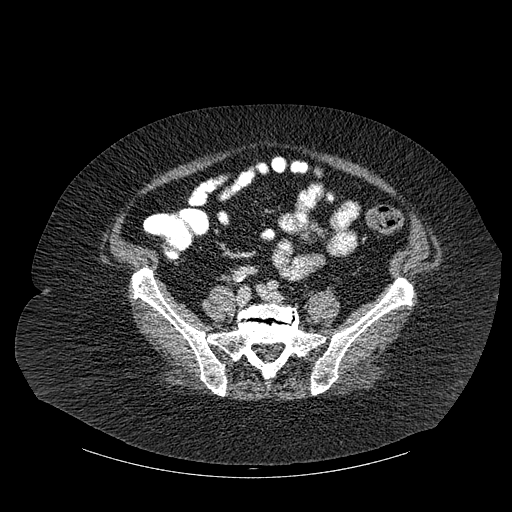

CT
2 bone regions are located at 132,267,325,395; 311,278,413,394.